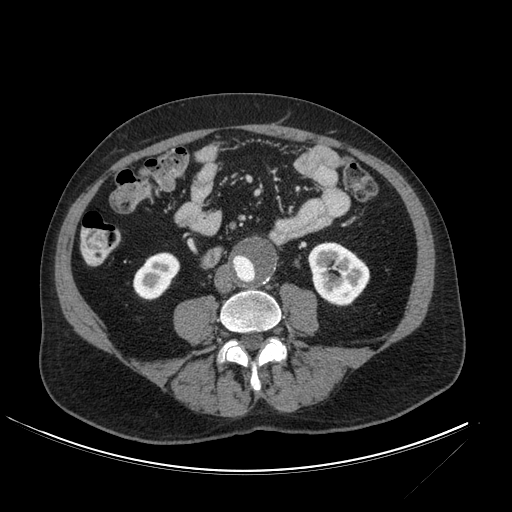
CT slice | Abdomen | 512x512
2 kidney regions are bounded by 134:253:178:298, 309:243:368:304.